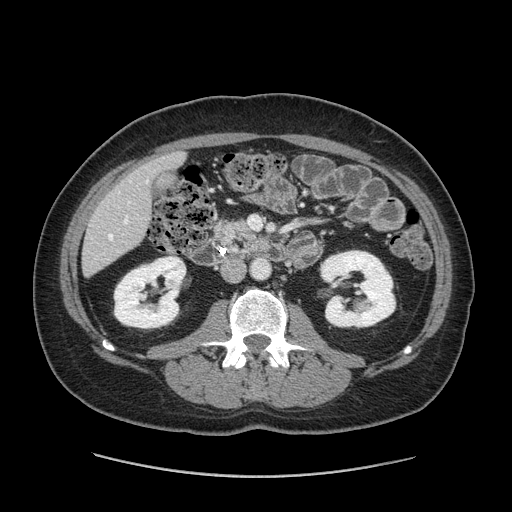

Computed tomography | 512x512
The pancreas is at x1=215 y1=220 x2=266 y2=248.